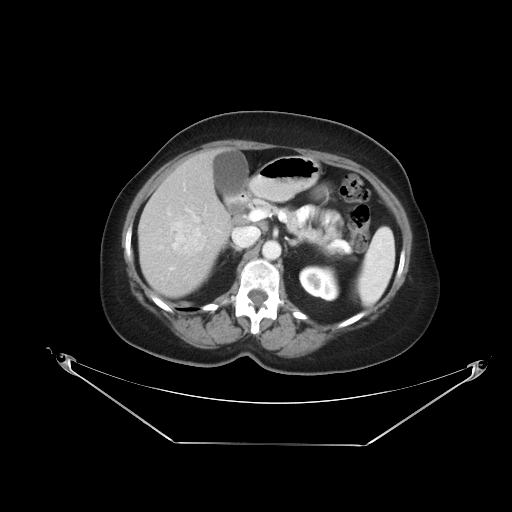

CT slice | Abdomen
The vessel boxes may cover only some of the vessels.
7 hepatic vessel regions are located at rect(170, 267, 173, 269); rect(196, 218, 199, 221); rect(250, 215, 250, 218); rect(217, 230, 220, 231); rect(184, 185, 185, 190); rect(236, 228, 259, 245); rect(186, 209, 193, 214). The liver tumor is at rect(170, 223, 206, 259).